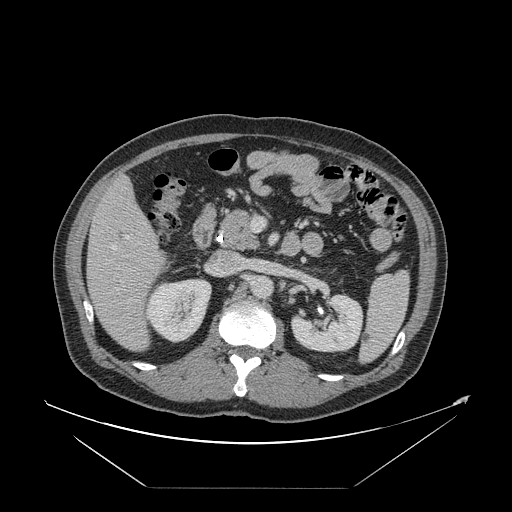
CT scan slice; Liver; 512x512 px

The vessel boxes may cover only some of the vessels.
Hepatic vessel — <box>124,236,128,238</box>, <box>112,245,115,249</box>.